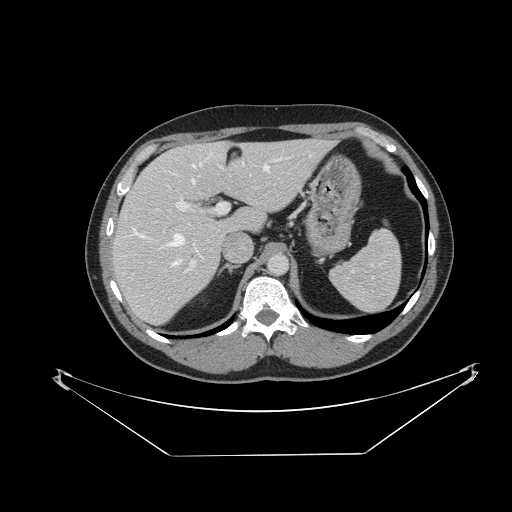

Abdomen, CT slice

Spleen = rect(331, 226, 400, 313).